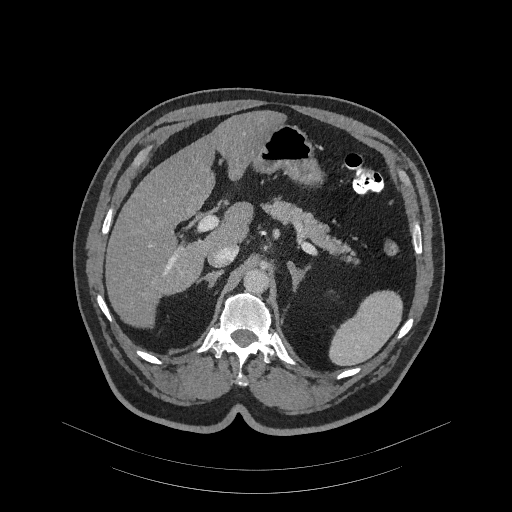 CT scan slice, Abdomen
The pancreas is at x1=264 y1=198 x2=357 y2=264.